Slice index 62. CT scan slice. 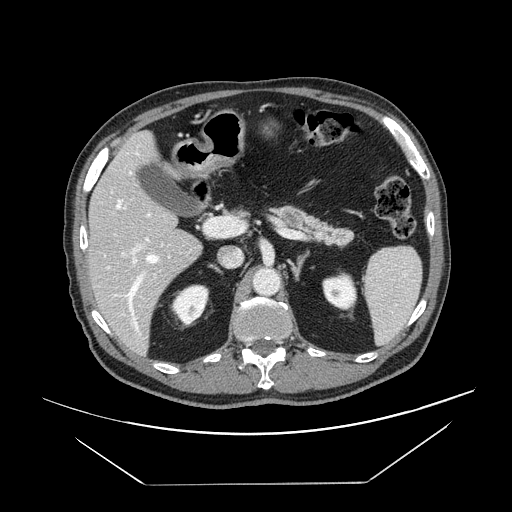 Segmented structures:
* pancreatic tumor: 284 210 300 226
* pancreas: 268 204 354 248